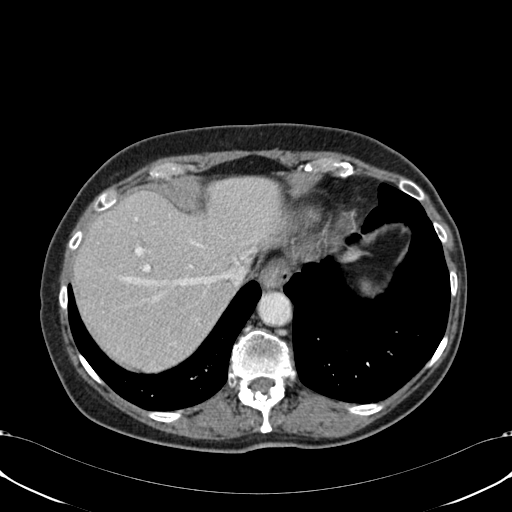

512x512, CT scan slice
Liver: bounding box 74,178,282,368.